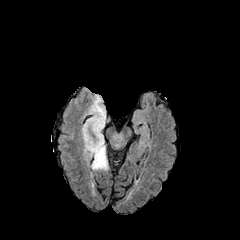
FLAIR MR image.
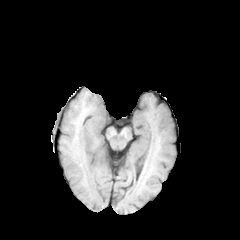
T1-weighted MR image.
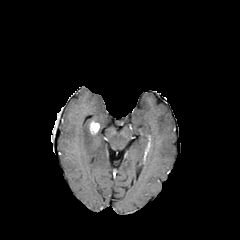
Post-contrast T1-weighted MR image of the same slice.
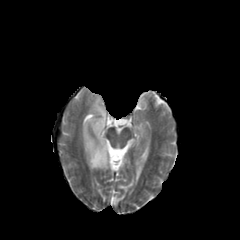
T2-weighted magnetic resonance.
edema: bbox=[80, 95, 108, 171] | enhancing tumor: bbox=[90, 120, 99, 133]